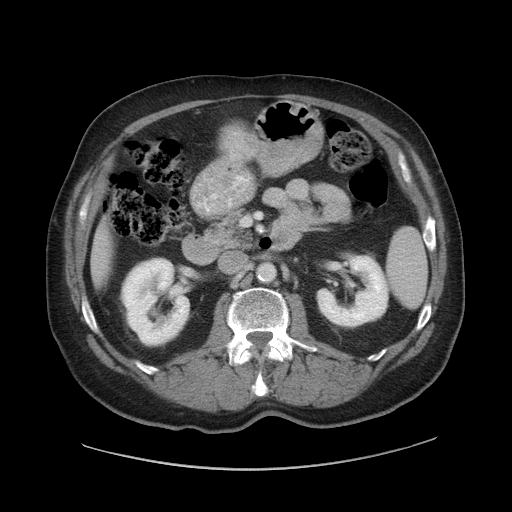

512x512 px, Computed tomography

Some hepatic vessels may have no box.
The liver tumor is bounded by rect(224, 130, 260, 161).